Image width 240 mm, 240x240 px, Slice index 50
FLAIR MR image.
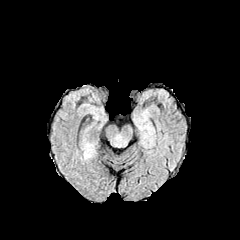
T1-weighted MR.
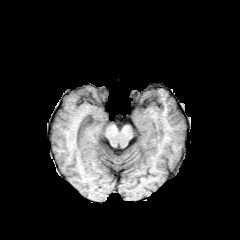
Post-contrast T1-weighted MR.
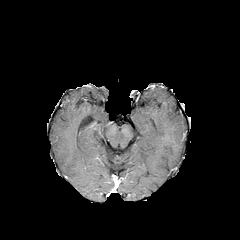
T2-weighted MRI.
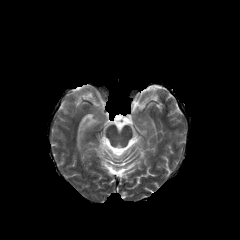
edema:
  - region(83, 143, 94, 158)